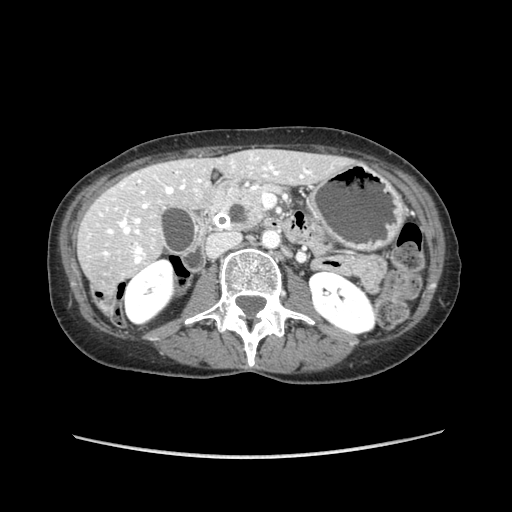
CT
Pancreas: (211,187,279,230), (305,214,324,242).